Slice index 66, CT scan slice

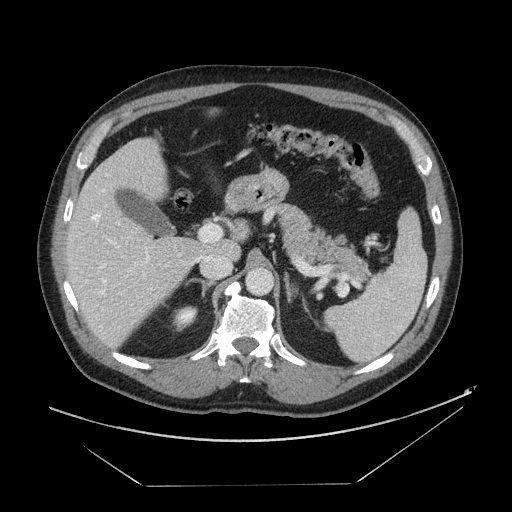

Pancreas — (x1=273, y1=204, x2=373, y2=282).